CT
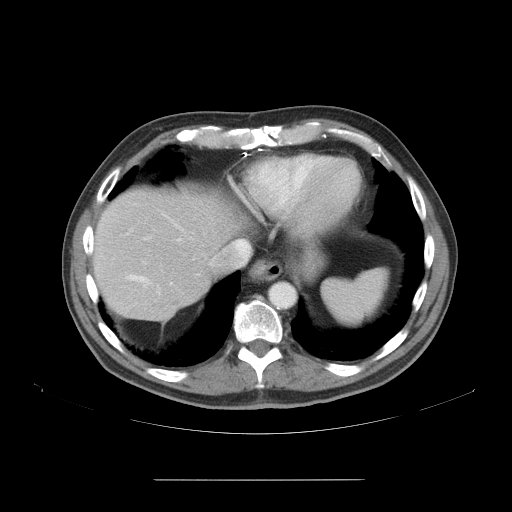
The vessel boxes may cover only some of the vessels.
Findings:
• hepatic vessel: 125 274 150 286, 232 240 248 265, 162 213 183 230, 177 239 180 240